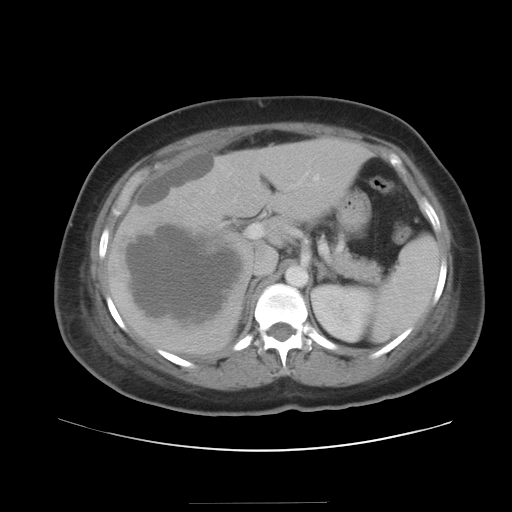
512x512 px. CT slice. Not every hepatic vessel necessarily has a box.
liver tumor: (125,224,242,324)